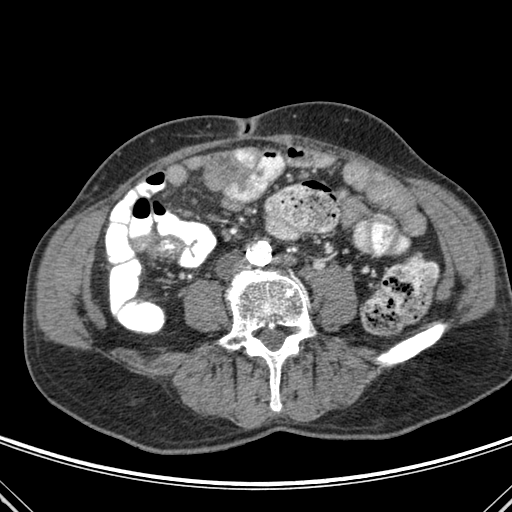

CT scan slice
{
  "bone": [
    "x1=376 y1=323 x2=446 y2=365",
    "x1=219 y1=270 x2=315 y2=411"
  ]
}